Field of view 358x358 mm | 512x512 | CT | Slice index 593 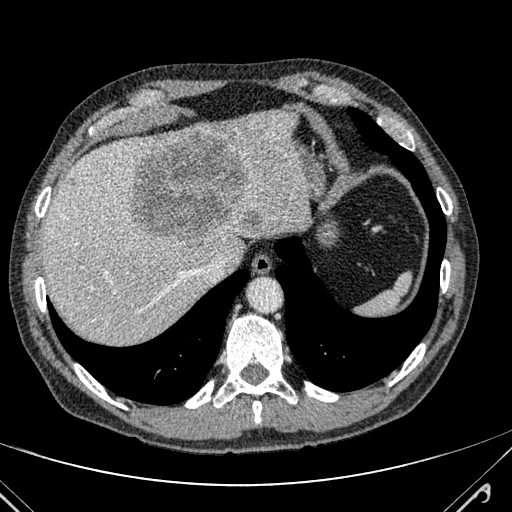

focal_liver_lesion:
  - (68,177,78,186)
  - (243,211,262,229)
  - (131,132,248,247)
liver:
  - (42,111,309,342)